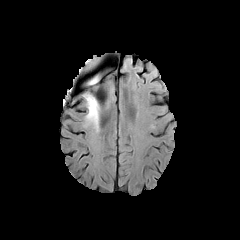
FLAIR MR image.
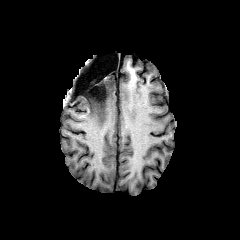
T1-weighted MRI of the same slice.
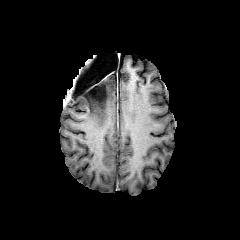
Post-contrast T1-weighted MRI.
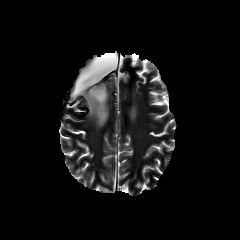
Same slice, T2-weighted MRI.
<segmentation>
  <edema><box>82,95,107,130</box></edema>
  <non-enhancing_tumor_core><box>82,76,101,113</box></non-enhancing_tumor_core>
</segmentation>